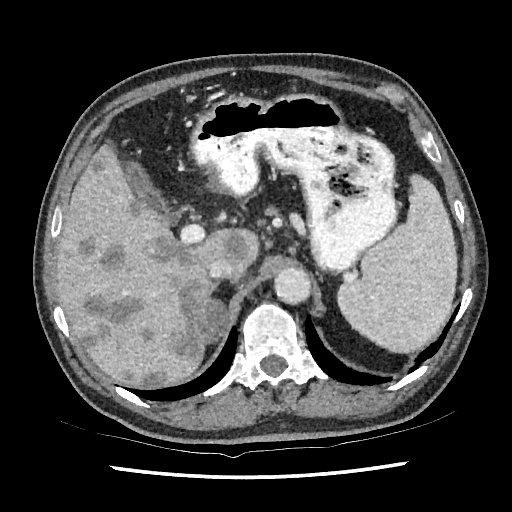
CT slice; 512x512

<segmentation>
  <hepatic_lesion>{"x1": 82, "y1": 295, "x2": 144, "y2": 347}, {"x1": 219, "y1": 232, "x2": 245, "y2": 261}, {"x1": 127, "y1": 200, "x2": 145, "y2": 217}, {"x1": 92, "y1": 158, "x2": 105, "y2": 173}, {"x1": 103, "y1": 245, "x2": 127, "y2": 268}, {"x1": 75, "y1": 238, "x2": 95, "y2": 258}, {"x1": 140, "y1": 327, "x2": 152, "y2": 341}, {"x1": 142, "y1": 372, "x2": 165, "y2": 384}, {"x1": 116, "y1": 339, "x2": 121, "y2": 349}, {"x1": 149, "y1": 235, "x2": 212, "y2": 361}, {"x1": 121, "y1": 370, "x2": 130, "y2": 379}</hepatic_lesion>
  <liver>{"x1": 189, "y1": 230, "x2": 258, "y2": 288}, {"x1": 195, "y1": 308, "x2": 200, "y2": 336}, {"x1": 57, "y1": 142, "x2": 199, "y2": 384}</liver>
</segmentation>